Image size 512x512 | CT 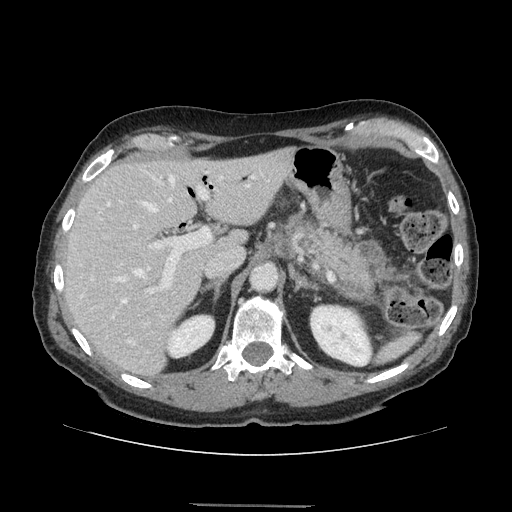

<segmentation>
  <pancreas>region(296, 224, 370, 289)</pancreas>
</segmentation>